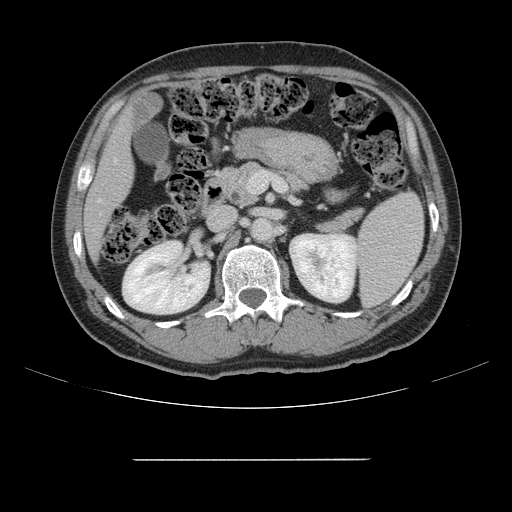

Image size 512x512, CT image

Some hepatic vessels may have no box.
2 hepatic vessel regions are located at l=98, t=199, r=100, b=201; l=114, t=159, r=116, b=162.